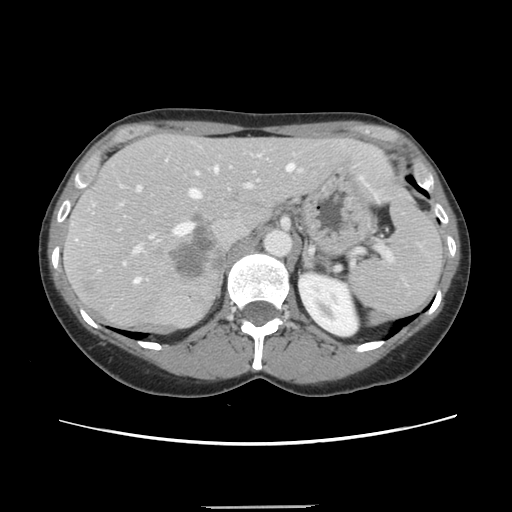 Liver | CT scan slice

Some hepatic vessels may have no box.
Hepatic vessel at 196:172:198:174, 246:183:250:187, 150:235:152:237, 214:166:217:170, 286:163:293:171, 189:188:200:198, 123:262:124:264, 137:186:140:190, 133:246:141:252, 174:222:192:235, 134:278:140:282.
Liver tumor at 174:235:214:277.